CT image. 512x512 px.
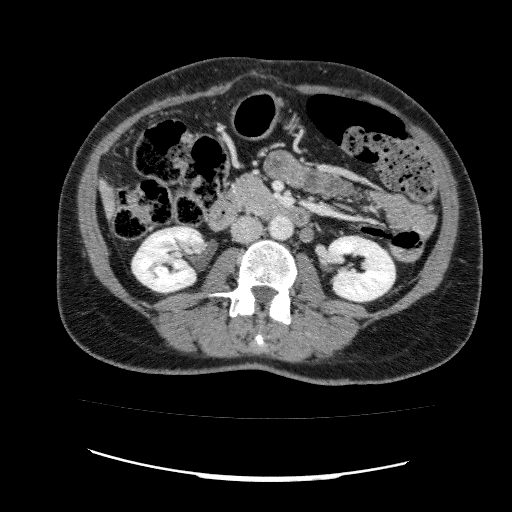
2 kidney regions appear at 132, 227, 202, 291; 329, 236, 394, 301. The liver is at 100, 180, 114, 217.